Abdomen, Field of view 381x381 mm, CT, Image size 512x512, Slice 372/826 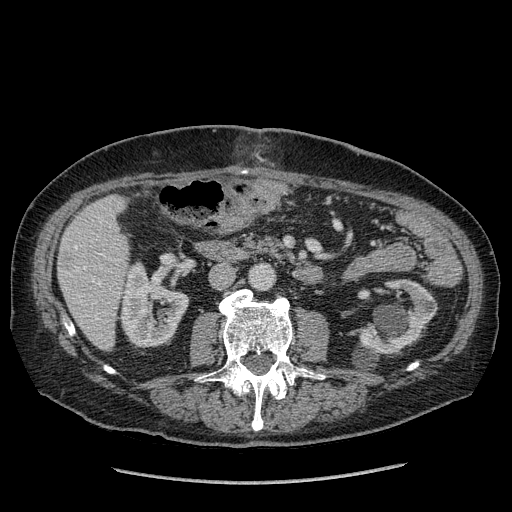

The liver appears at box=[58, 196, 129, 350]. 3 kidney regions appear at box=[361, 290, 369, 298]; box=[359, 279, 437, 353]; box=[121, 263, 188, 346].